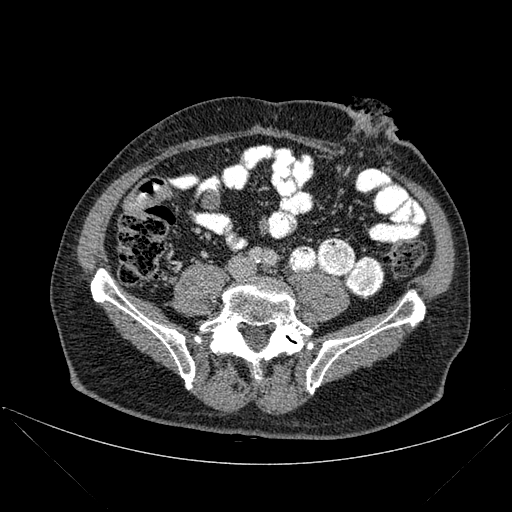

Computed tomography
Segmented structures:
• bone: bbox=[91, 269, 194, 389]; bbox=[306, 291, 424, 393]; bbox=[200, 283, 312, 378]